CT slice, Abdomen
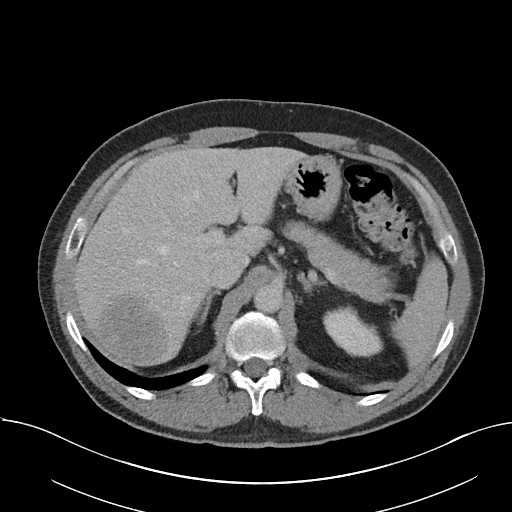

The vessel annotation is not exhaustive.
Annotated regions:
• hepatic vessel (principal 15 of 19): <bbox>174, 262, 177, 265</bbox>, <bbox>183, 197, 189, 201</bbox>, <bbox>165, 221, 169, 223</bbox>, <bbox>197, 292, 202, 296</bbox>, <bbox>194, 191, 198, 198</bbox>, <bbox>136, 259, 148, 263</bbox>, <bbox>203, 232, 221, 242</bbox>, <bbox>244, 207, 247, 215</bbox>, <bbox>180, 296, 189, 302</bbox>, <bbox>243, 258, 247, 263</bbox>, <bbox>182, 235, 191, 242</bbox>, <bbox>122, 228, 130, 232</bbox>, <bbox>159, 245, 168, 254</bbox>, <bbox>163, 231, 167, 234</bbox>, <bbox>148, 241, 150, 245</bbox>
• liver tumor: <bbox>98, 294, 167, 363</bbox>